FLAIR MR image.
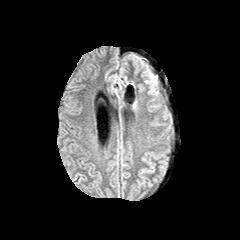
T1-weighted MR.
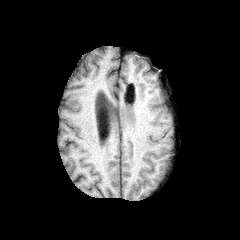
Post-contrast T1-weighted magnetic resonance.
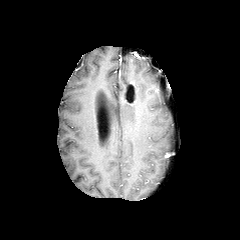
T2-weighted magnetic resonance.
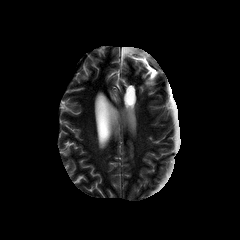
Edema — 142:68:155:93.